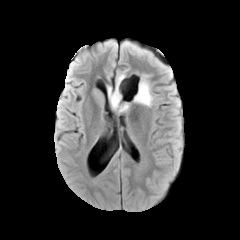
FLAIR MRI.
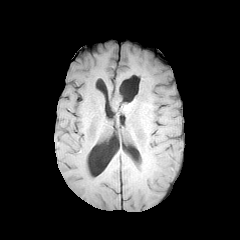
T1-weighted magnetic resonance of the same slice.
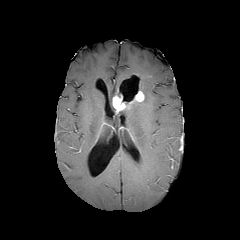
Post-contrast T1-weighted MR image.
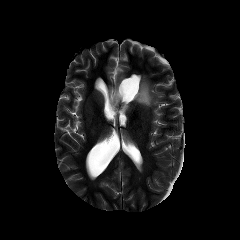
T2-weighted MR of the same slice.
Image size 240x240
The non-enhancing tumor core is located at [x1=110, y1=88, x2=117, y2=111]. 2 enhancing tumor regions are located at [x1=134, y1=91, x2=143, y2=101], [x1=112, y1=89, x2=129, y2=111]. 2 edema regions are bounded by [x1=107, y1=71, x2=131, y2=101], [x1=134, y1=75, x2=153, y2=106].